CT slice, Liver, Field of view 360 mm wide, 1.25 mm slice spacing, 512x512 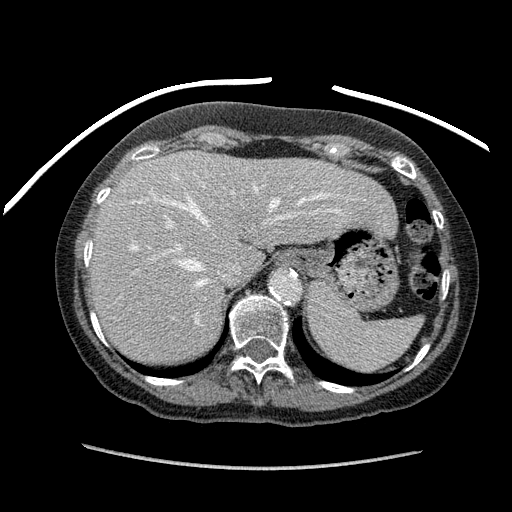
liver:
  - rect(91, 151, 395, 363)